Slice 34 of 85; Image size 512x512; Computed tomography

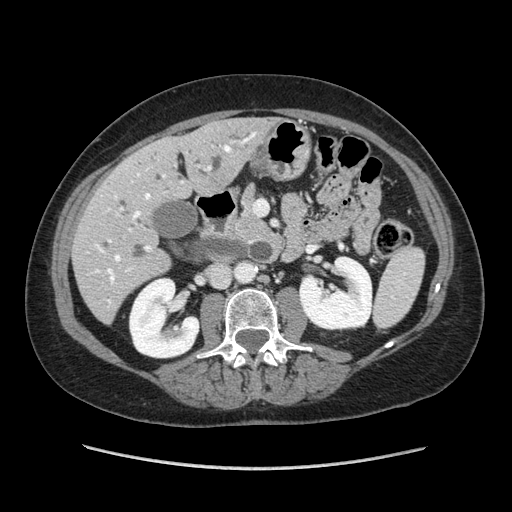 {"pancreas": ["left=232, top=182, right=270, bottom=243"]}